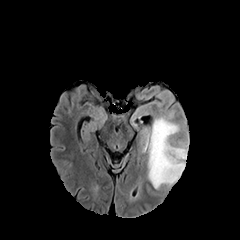
FLAIR MR image.
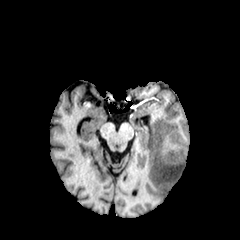
T1-weighted MR.
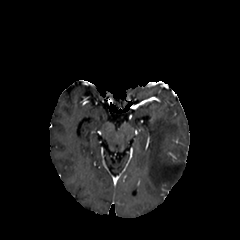
Post-contrast T1-weighted MRI.
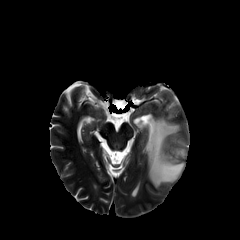
T2-weighted MR image.
edema: x1=147, y1=115, x2=187, y2=187